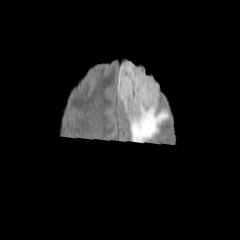
FLAIR magnetic resonance.
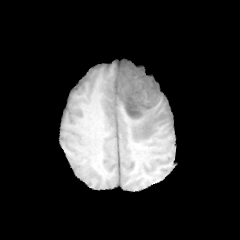
Same slice, T1-weighted MR.
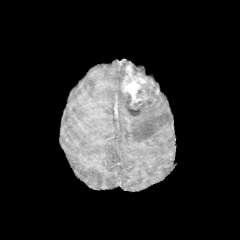
Post-contrast T1-weighted MR.
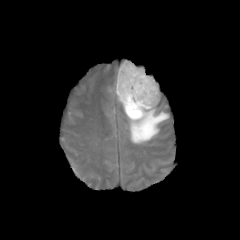
T2-weighted MR image of the same slice.
<segmentation>
  <non-enhancing_tumor_core><box>125,78,159,116</box></non-enhancing_tumor_core>
  <enhancing_tumor><box>121,64,154,105</box></enhancing_tumor>
  <edema><box>115,60,169,143</box></edema>
</segmentation>